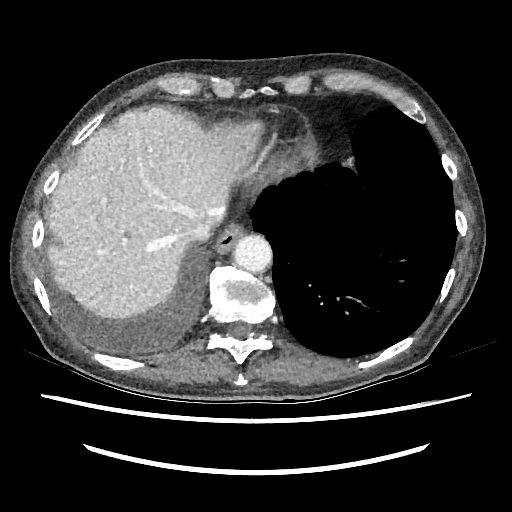
Liver. CT image.

{"liver": ["region(47, 109, 262, 316)"]}